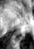 MR image

Segmented structures:
* posterior hippocampus: x1=18 y1=34 x2=24 y2=40